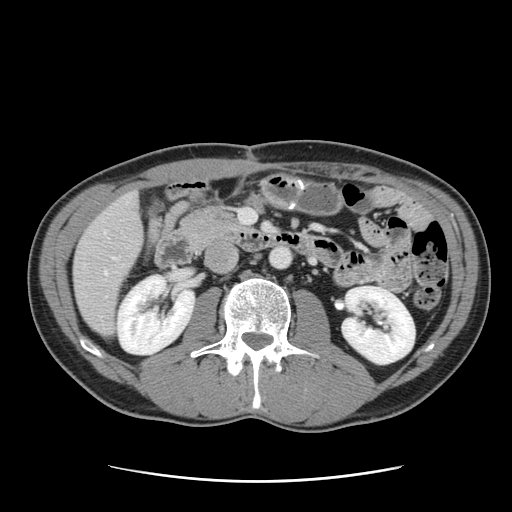 CT. 512x512 px.
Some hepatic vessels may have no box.
Findings:
* hepatic vessel: x1=104 y1=232 x2=105 y2=234, x1=112 y1=257 x2=116 y2=259, x1=104 y1=271 x2=106 y2=273